Image size 512x512. CT.
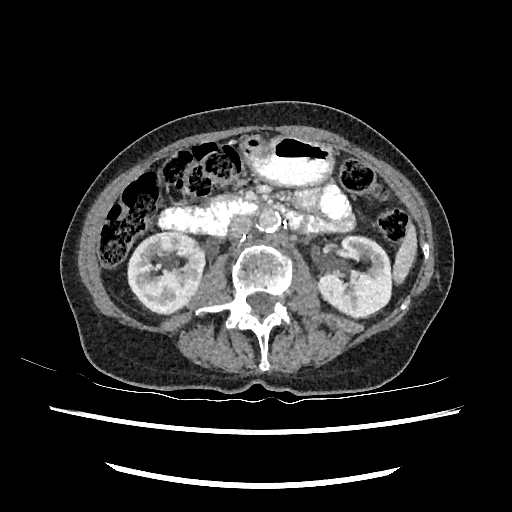
Kidney: rect(128, 232, 204, 312); rect(319, 237, 390, 316).